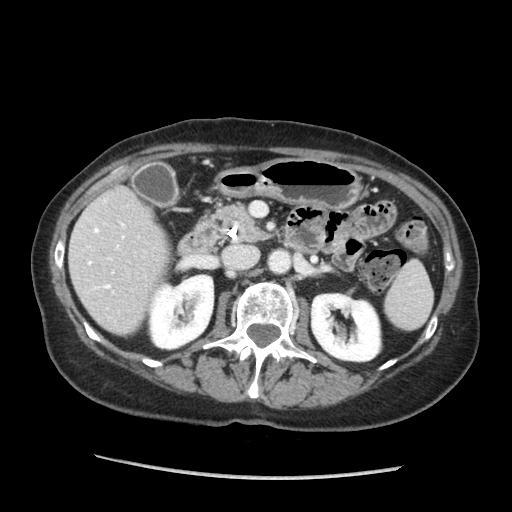 CT slice
The pancreas is at bbox=[214, 204, 267, 241]. The pancreatic tumor is at bbox=[224, 205, 248, 220].